FLAIR magnetic resonance.
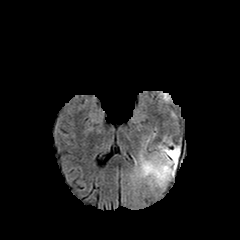
T1-weighted MR image.
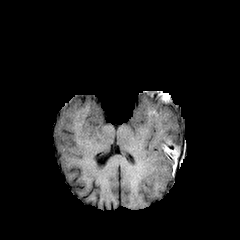
Post-contrast T1-weighted MR.
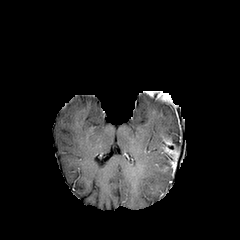
T2-weighted MR.
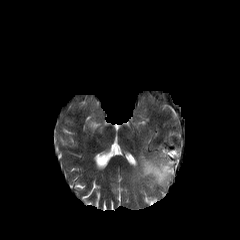
Head
Annotated regions:
* edema: 137,139,180,188
* enhancing tumor: 165,150,178,168